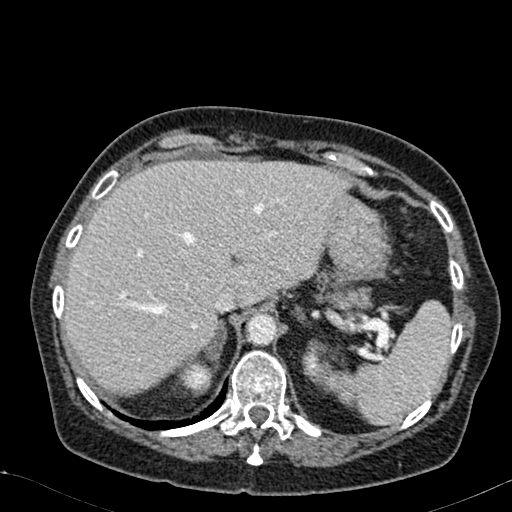 Abdomen. CT image.
kidney: bbox(181, 363, 206, 387); bbox(305, 346, 350, 391) | liver: bbox(65, 161, 347, 393)